CT slice. Field of view 351x351 mm. Slice 192/588.

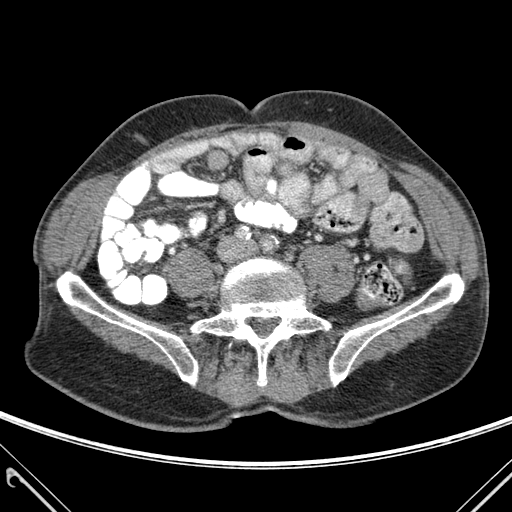
Bone = (57, 272, 197, 384), (329, 274, 463, 385), (191, 259, 330, 385).